CT image. Slice 35/67.
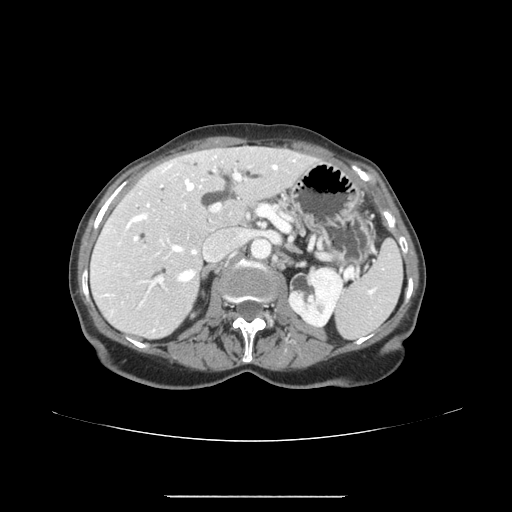
The pancreas is at [279, 202, 297, 220].